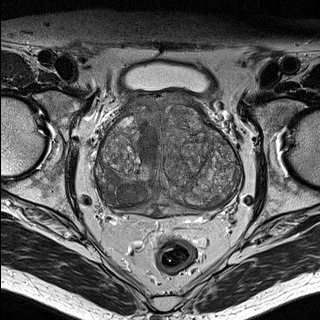
T2-weighted magnetic resonance.
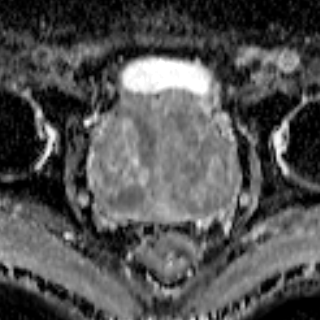
ADC magnetic resonance.
Prostate
The prostate peripheral zone appears at (112,198,219,215). The prostate transition zone is located at (97,92,238,209).